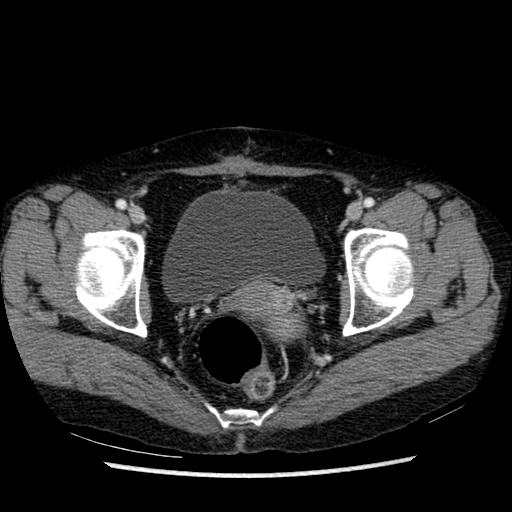

Lower abdomen | CT image

Segmented structures:
* urinary bladder: bbox(162, 185, 325, 304)